Abdomen, CT, Slice 145/155, 512x512
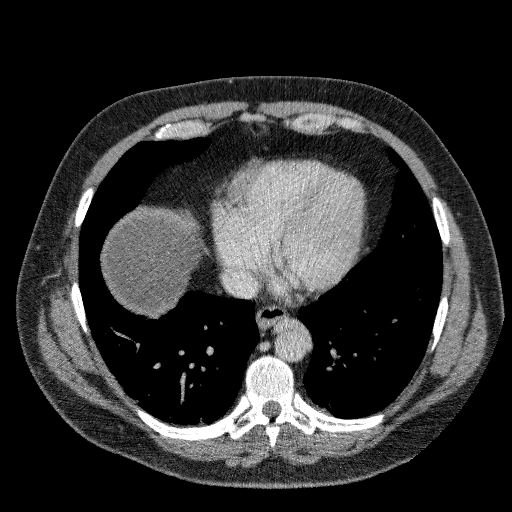
Segmented structures:
- liver: x1=102, y1=209, x2=194, y2=314